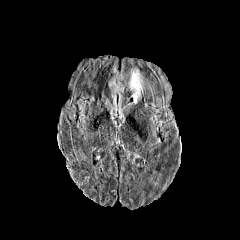
FLAIR MR.
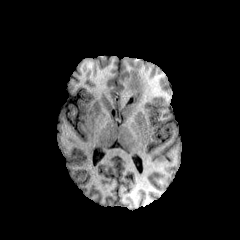
T1-weighted MR image.
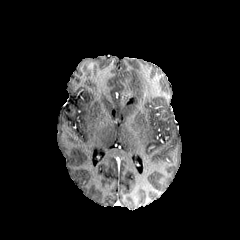
Post-contrast T1-weighted MR.
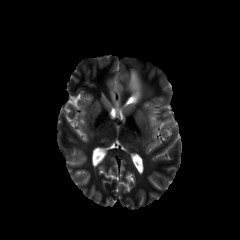
Same slice, T2-weighted MR image.
Head
edema: (left=130, top=70, right=141, bottom=104)